Head | Slice 131/155 | Image size 240x240
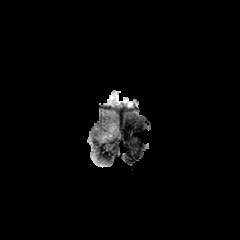
FLAIR magnetic resonance.
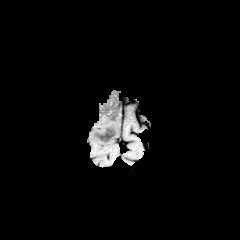
T1-weighted MR image.
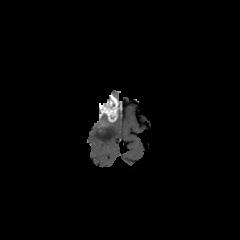
Post-contrast T1-weighted MR of the same slice.
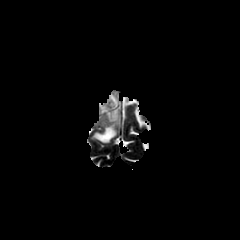
T2-weighted MR image.
The enhancing tumor appears at bbox(98, 94, 119, 126). The edema lies within bbox(94, 123, 116, 142).